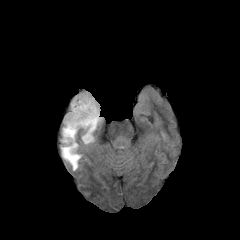
FLAIR MR.
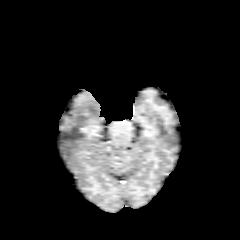
T1-weighted MRI.
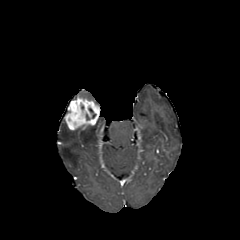
Post-contrast T1-weighted MR image.
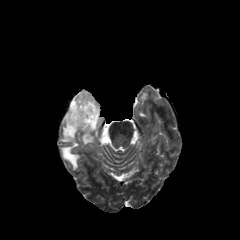
T2-weighted MR image.
Image size 240x240
The enhancing tumor is at rect(64, 91, 99, 130). 2 edema regions are bounded by rect(81, 117, 102, 144); rect(60, 124, 81, 170).